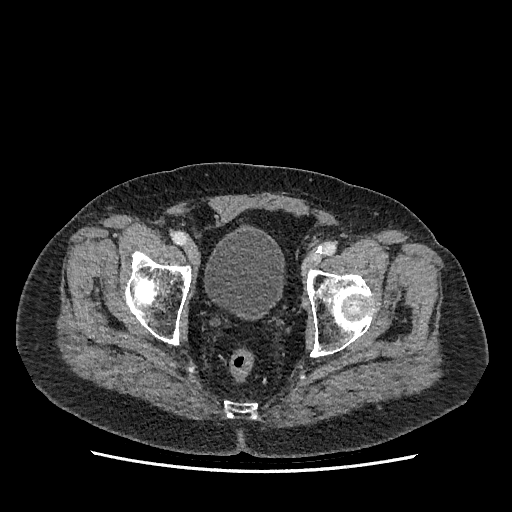 Computed tomography

The urinary bladder appears at l=204, t=230, r=284, b=318.